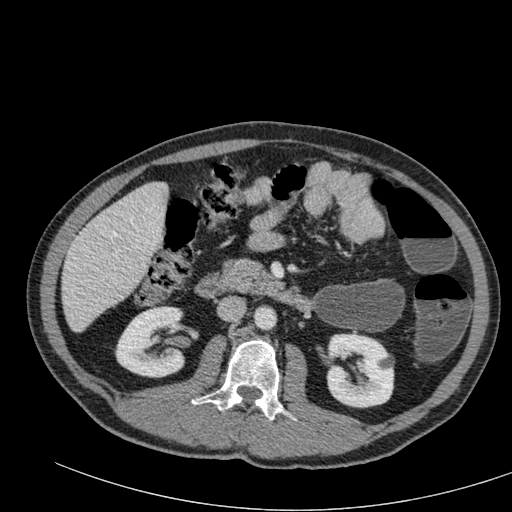
CT. <segmentation>
  <liver>x1=62 y1=182 x2=167 y2=331</liver>
  <kidney>x1=116 y1=307 x2=183 y2=376, x1=328 y1=334 x2=393 y2=406</kidney>
</segmentation>